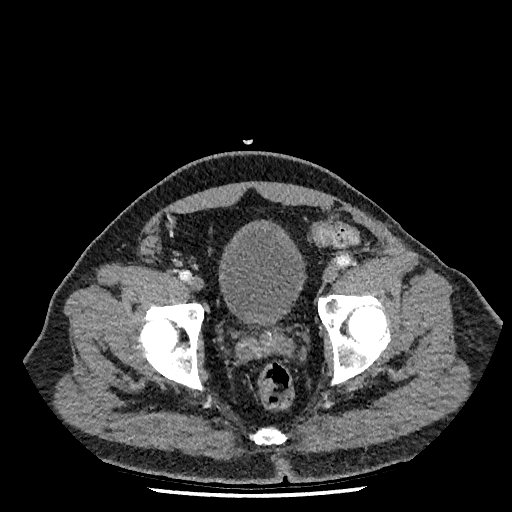 CT, Lower abdomen

The urinary bladder lies within (218, 220, 306, 324).